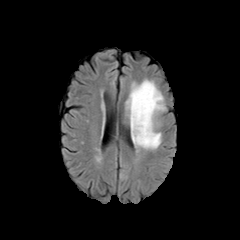
FLAIR magnetic resonance.
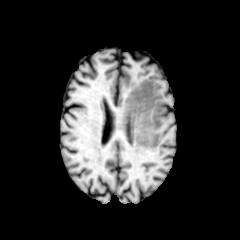
T1-weighted MR of the same slice.
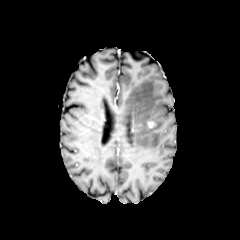
Post-contrast T1-weighted magnetic resonance of the same slice.
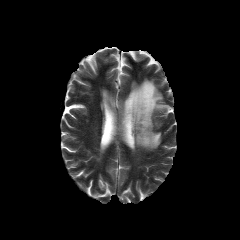
T2-weighted MRI of the same slice.
Image size 240x240
edema: x1=126 y1=79 x2=166 y2=149